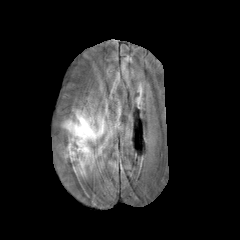
FLAIR magnetic resonance.
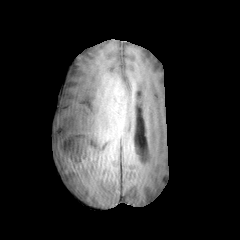
T1-weighted MRI of the same slice.
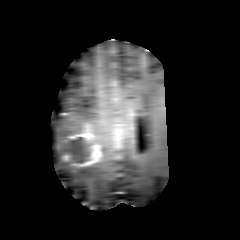
Post-contrast T1-weighted magnetic resonance.
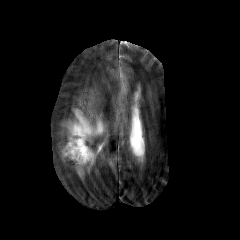
Same slice, T2-weighted MRI.
Head
edema: bbox(62, 103, 105, 138) | enhancing tumor: bbox(70, 125, 96, 142); bbox(81, 144, 102, 165) | non-enhancing tumor core: bbox(62, 126, 99, 167)